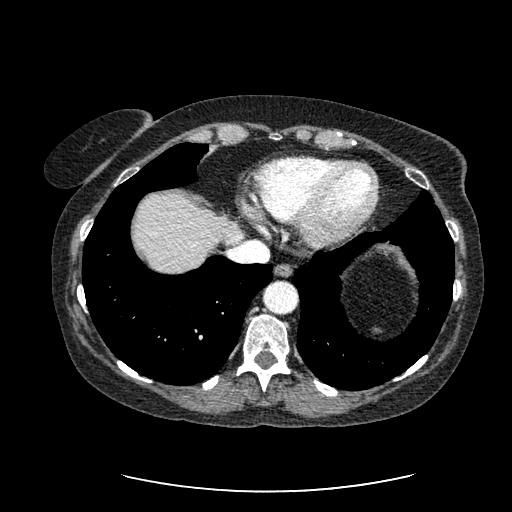
CT scan slice; Abdomen

The liver appears at <box>133,194,244,273</box>.